Field of view 240 mm wide, 1.00 mm slice spacing, Slice 34/155
FLAIR MRI.
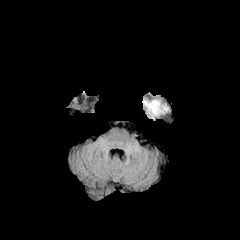
T1-weighted MR image.
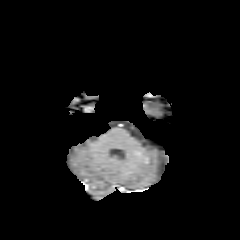
Post-contrast T1-weighted MR.
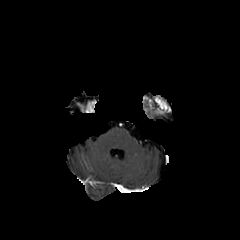
T2-weighted MR image.
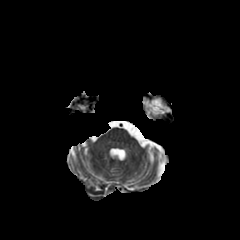
Enhancing tumor: bounding box rect(147, 98, 166, 114).
Non-enhancing tumor core: bounding box rect(146, 102, 157, 110).